Field of view 240 mm wide, 1.00 mm slice spacing
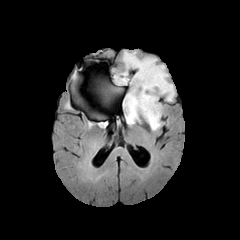
FLAIR magnetic resonance.
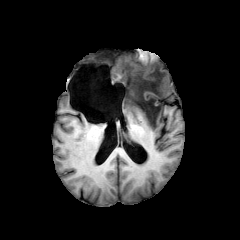
Same slice, T1-weighted magnetic resonance.
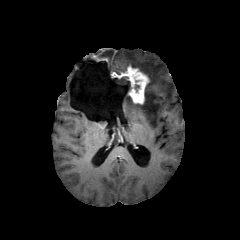
Same slice, post-contrast T1-weighted MR image.
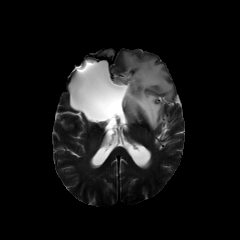
T2-weighted MR image.
Non-enhancing tumor core: <box>136,82,157,117</box>, <box>118,76,130,91</box>.
Enhancing tumor: <box>114,66,149,103</box>.
Edema: <box>113,78,125,89</box>, <box>122,52,173,130</box>.